Slice 388/707 | Field of view 700 mm wide, 2.50 mm slice spacing | CT slice
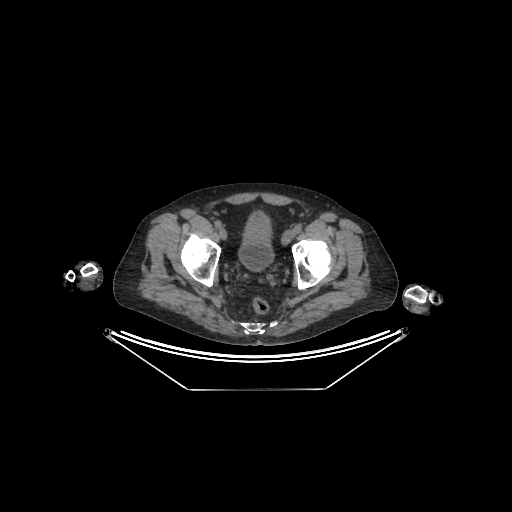

urinary bladder: {"x1": 238, "y1": 210, "x2": 274, "y2": 271}